Brain
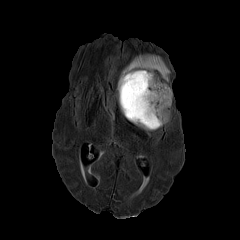
FLAIR MR.
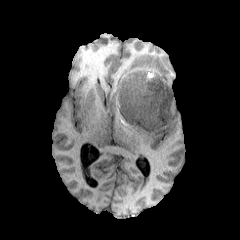
Same slice, T1-weighted MR.
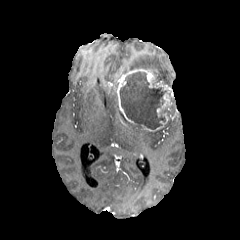
Post-contrast T1-weighted MRI.
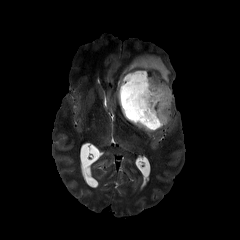
Same slice, T2-weighted MR.
Edema: 164 107 172 129, 123 54 170 82.
Enhancing tumor: 144 112 168 131, 117 68 173 122, 157 94 171 117.
Non-enhancing tumor core: 119 71 171 129.